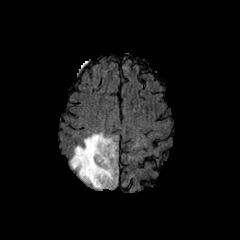
FLAIR MR.
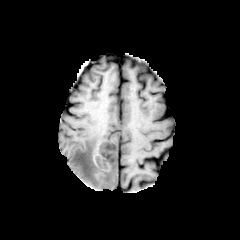
T1-weighted MRI.
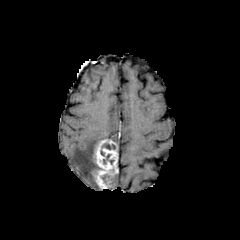
Post-contrast T1-weighted magnetic resonance.
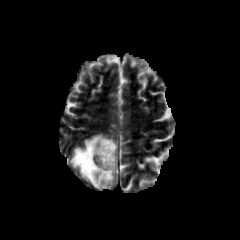
T2-weighted MR of the same slice.
240x240 | Brain
enhancing_tumor:
  - 92, 138, 118, 189
edema:
  - 70, 132, 113, 188